512x512 px, CT image, Liver 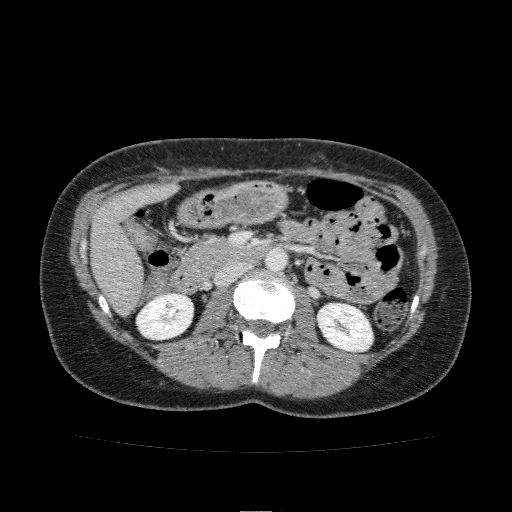
Kidney — 317, 303, 372, 351; 137, 294, 193, 339.
Liver — 90, 184, 177, 313.